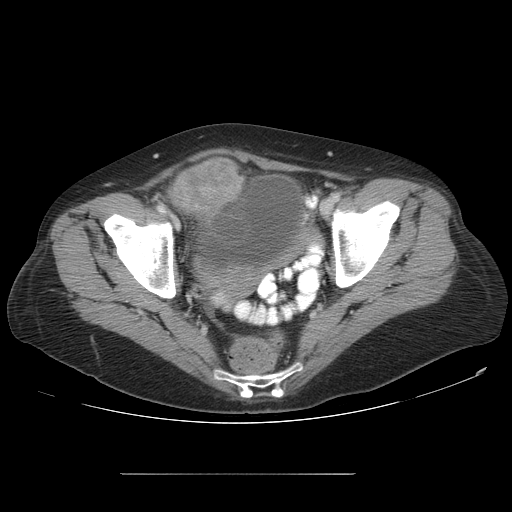

CT slice

The colon tumor appears at (x1=169, y1=157, x2=242, y2=213).